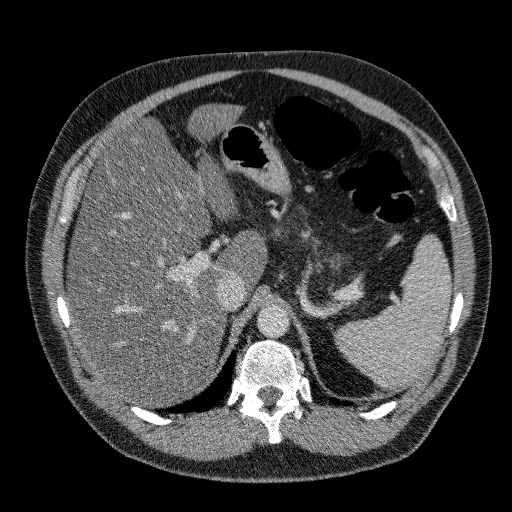 CT image | 512x512
• liver: box(67, 103, 266, 406)